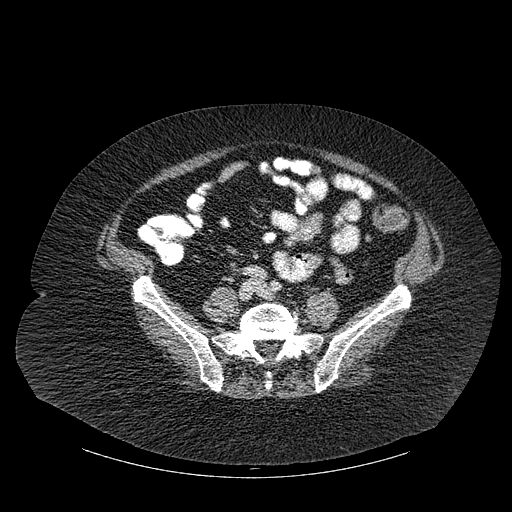
CT slice

{
  "bone": [
    "box(314, 285, 410, 392)",
    "box(133, 276, 223, 391)",
    "box(212, 303, 322, 363)",
    "box(265, 371, 271, 388)"
  ]
}